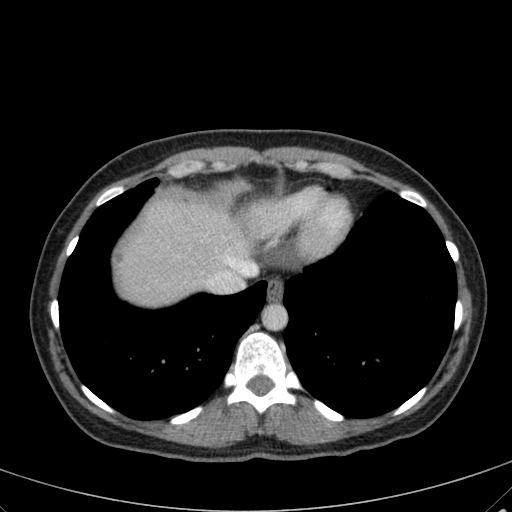 Abdomen | CT scan slice
The liver is at (113,190,281,306). The hepatic lesion is at (115,252,123,261).